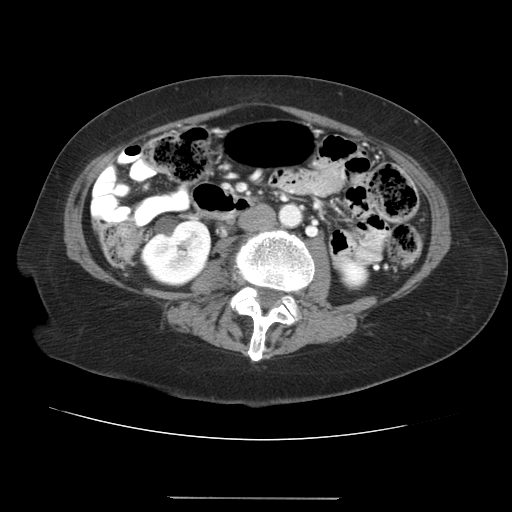 CT image
Findings:
* colon tumor: (117,224,139,259)